CT, Abdomen, Field of view 330 mm wide, 1.50 mm slice spacing
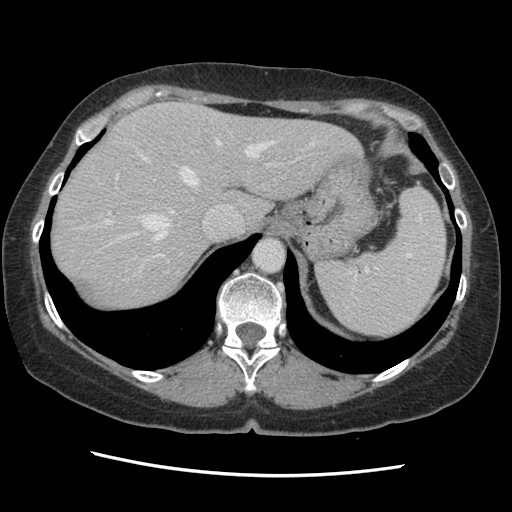

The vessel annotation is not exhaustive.
<segmentation partial="true">
  <hepatic_vessel shown="15" total="17">{"x1": 140, "y1": 264, "x2": 142, "y2": 269}, {"x1": 180, "y1": 167, "x2": 197, "y2": 185}, {"x1": 134, "y1": 272, "x2": 139, "y2": 274}, {"x1": 142, "y1": 213, "x2": 168, "y2": 240}, {"x1": 107, "y1": 211, "x2": 110, "y2": 213}, {"x1": 169, "y1": 209, "x2": 173, "y2": 213}, {"x1": 116, "y1": 174, "x2": 117, "y2": 179}, {"x1": 84, "y1": 226, "x2": 93, "y2": 228}, {"x1": 267, "y1": 163, "x2": 278, "y2": 165}, {"x1": 216, "y1": 139, "x2": 220, "y2": 144}, {"x1": 138, "y1": 151, "x2": 149, "y2": 161}, {"x1": 145, "y1": 253, "x2": 164, "y2": 260}, {"x1": 104, "y1": 220, "x2": 111, "y2": 223}, {"x1": 246, "y1": 140, "x2": 273, "y2": 157}, {"x1": 310, "y1": 139, "x2": 314, "y2": 145}</hepatic_vessel>
</segmentation>